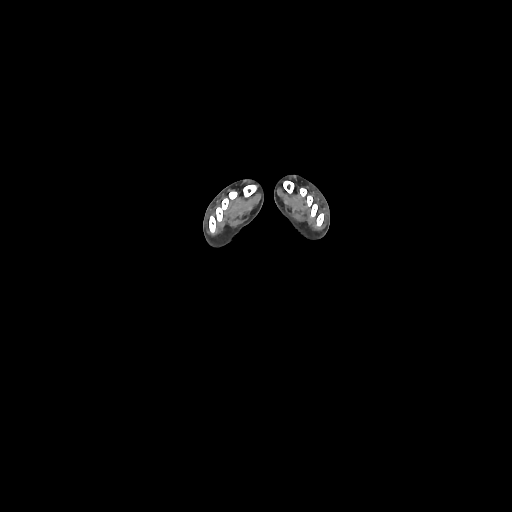 Image size 512x512; CT
5 bone regions are bounded by (243,185,256,197), (300,188,317,217), (209,191,237,233), (283,181,293,193), (316,213,323,226).